FLAIR MRI.
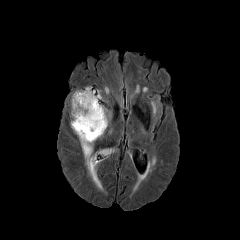
T1-weighted magnetic resonance.
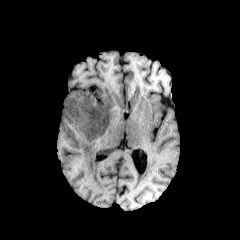
Post-contrast T1-weighted MR.
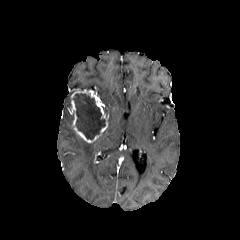
T2-weighted MR.
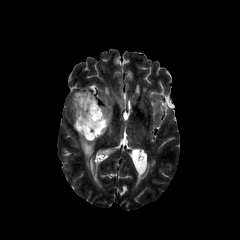
The non-enhancing tumor core appears at 69,93,104,139. The enhancing tumor appears at 67,88,108,144. 2 edema regions appear at 101,148,118,160; 79,138,93,158.